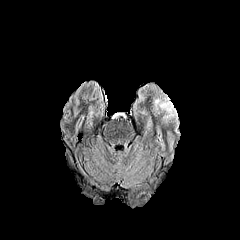
FLAIR magnetic resonance.
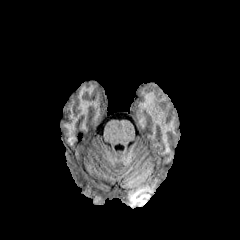
T1-weighted MR.
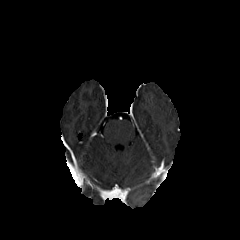
Post-contrast T1-weighted MRI.
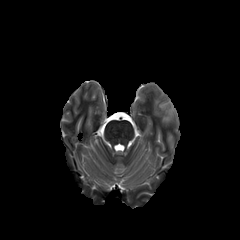
T2-weighted MR image.
Head
Edema: bounding box 152 90 179 135.